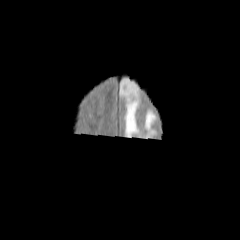
FLAIR MR.
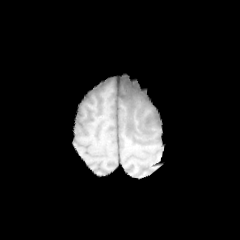
T1-weighted MR image.
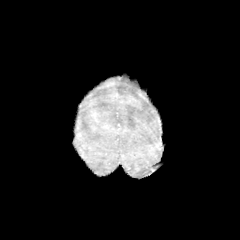
Post-contrast T1-weighted magnetic resonance.
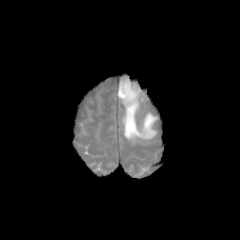
T2-weighted MRI.
Brain
Edema: bounding box l=118, t=75, r=158, b=141.